Abdomen. Slice 360 of 846. Computed tomography.

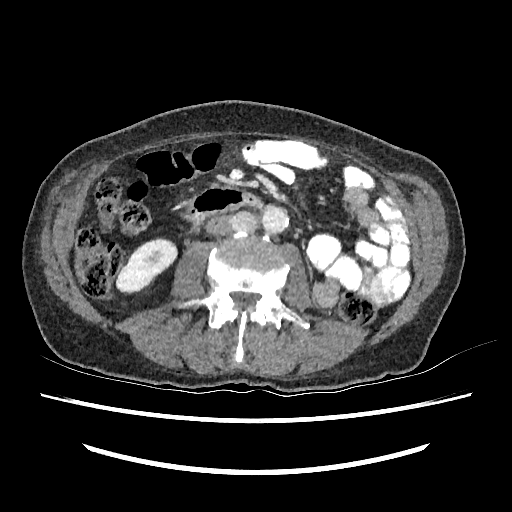
<segmentation>
  <kidney>117, 240, 176, 291</kidney>
</segmentation>